Slice 62 of 113 | CT | Field of view 460 mm wide, 2.50 mm slice spacing
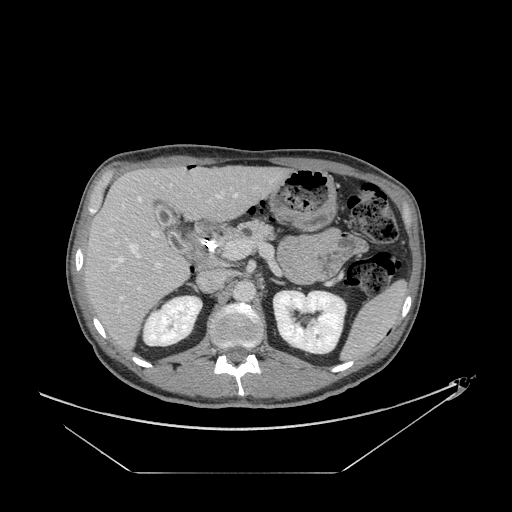

Pancreas at (x1=235, y1=221, x2=276, y2=242).